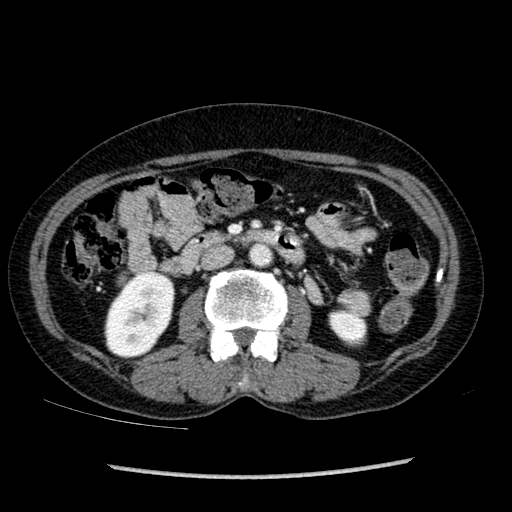 Abdomen, CT image
2 kidney regions are bounded by {"x1": 331, "y1": 313, "x2": 364, "y2": 339}, {"x1": 106, "y1": 272, "x2": 173, "y2": 356}.